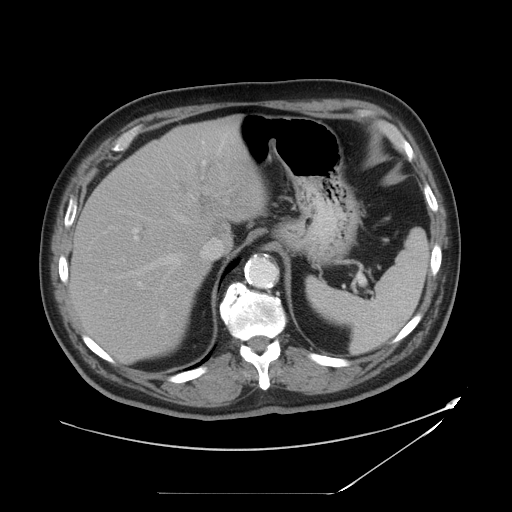 CT scan slice, 512x512
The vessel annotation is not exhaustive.
The liver tumor is located at l=199, t=184, r=247, b=211. The top 15 hepatic vessel regions (of 22) are located at l=132, t=227, r=140, b=240; l=109, t=226, r=116, b=230; l=174, t=214, r=187, b=222; l=127, t=253, r=181, b=281; l=159, t=286, r=162, b=289; l=188, t=192, r=196, b=200; l=202, t=160, r=205, b=165; l=174, t=284, r=179, b=286; l=196, t=176, r=203, b=178; l=202, t=187, r=209, b=192; l=115, t=274, r=124, b=278; l=158, t=307, r=165, b=325; l=192, t=161, r=194, b=163; l=214, t=129, r=229, b=156; l=137, t=281, r=144, b=288.